Slice 435/624 | CT slice
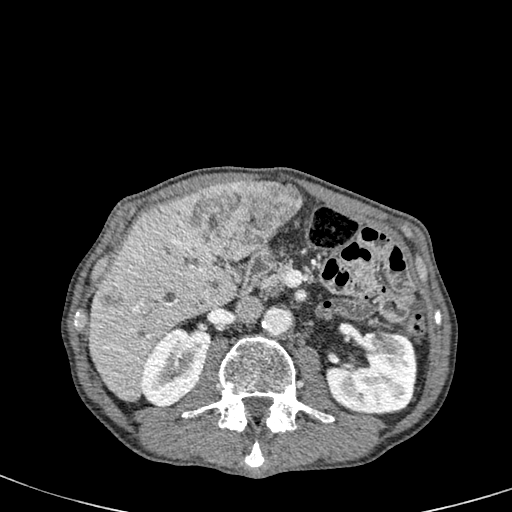
2 liver regions are bounded by [282,184,301,198], [89,194,235,401]. 2 focal liver lesion regions are bounded by [102,293,122,307], [193,181,301,259]. 2 kidney regions appear at [327,327,415,412], [140,329,210,406].